Medial temporal lobe. MRI. Image size 35x40. 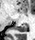
Posterior hippocampus — x1=13 y1=24 x2=28 y2=31.